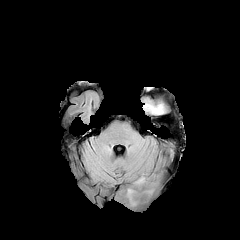
FLAIR magnetic resonance.
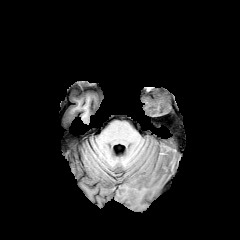
T1-weighted MR.
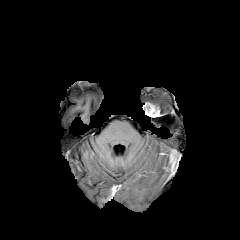
Same slice, post-contrast T1-weighted MRI.
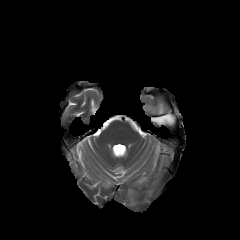
T2-weighted MR image of the same slice.
Head.
Annotated regions:
- edema: x1=157, y1=104, x2=163, y2=114